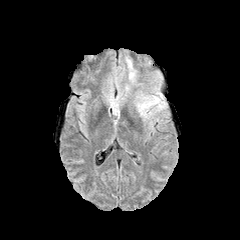
FLAIR MR image.
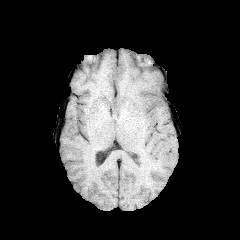
T1-weighted magnetic resonance of the same slice.
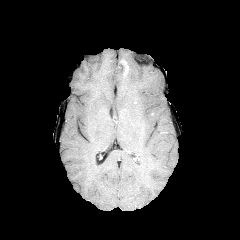
Post-contrast T1-weighted MR image.
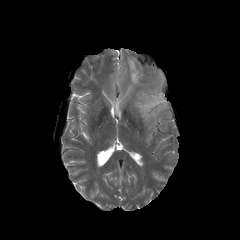
T2-weighted MR image.
Brain. 240x240 px.
Edema: [135,88,165,123], [126,61,136,83].